FLAIR MR.
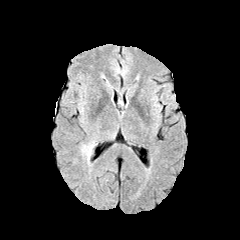
T1-weighted MR image.
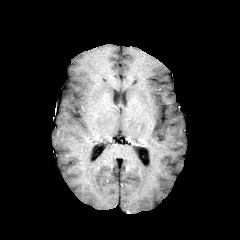
Post-contrast T1-weighted MRI.
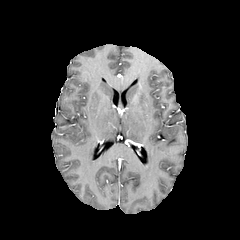
T2-weighted MRI.
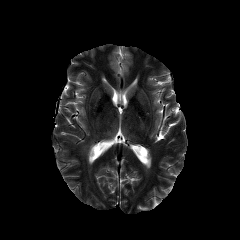
Brain; 240x240 px
* edema: 82:141:97:159